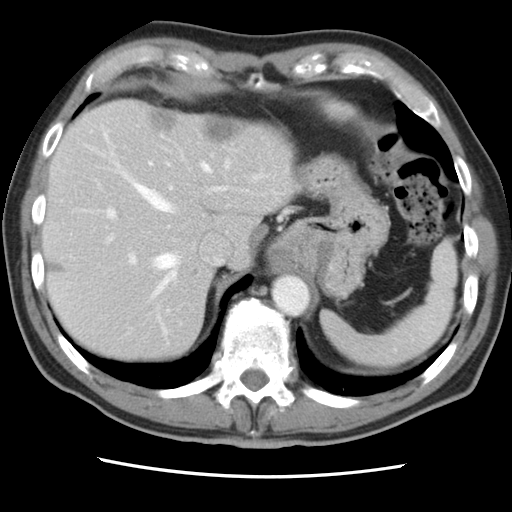
Liver; 512x512 px; CT image
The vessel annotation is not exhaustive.
Annotated regions:
* hepatic vessel: 167,163,169,164; 256,174,263,177; 130,255,134,262; 107,209,115,216; 105,133,107,138; 155,254,177,293; 149,162,151,164; 202,163,211,172; 225,161,229,167; 108,236,112,241; 135,183,171,210; 163,327,166,333; 214,187,223,190
* liver tumor: 152,113,177,129; 204,121,240,141